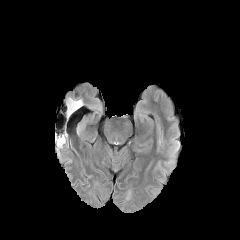
FLAIR MR image.
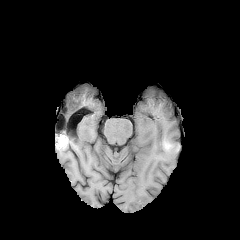
T1-weighted MR.
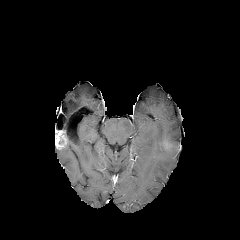
Same slice, post-contrast T1-weighted MR.
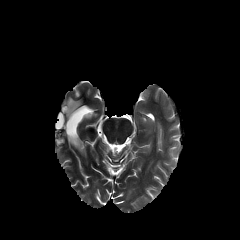
T2-weighted MR image of the same slice.
Brain; 240x240 px
The edema appears at {"x1": 66, "y1": 98, "x2": 83, "y2": 118}.